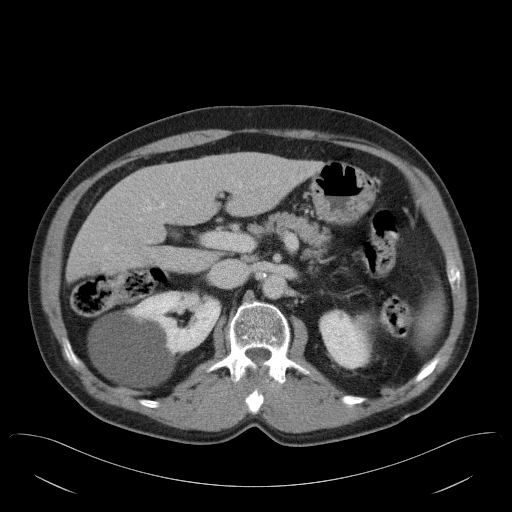 CT, Liver

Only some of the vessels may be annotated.
hepatic vessel: <box>143,200,151,210</box>, <box>161,202,163,205</box>, <box>236,181,241,186</box>